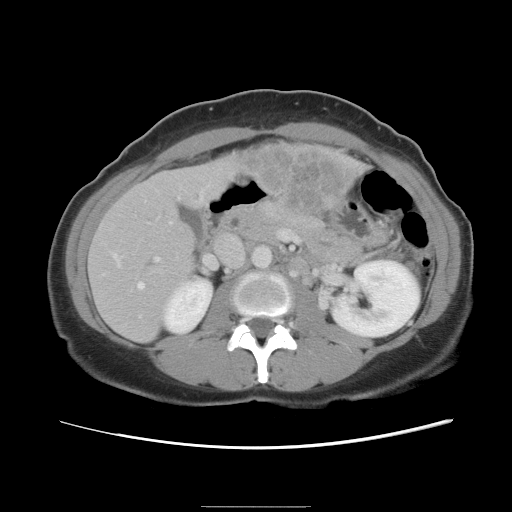 CT; Liver; Image size 512x512
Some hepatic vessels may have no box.
Liver tumor — (230, 145, 358, 213).
Hepatic vessel — (118, 262, 119, 265), (278, 229, 299, 241), (112, 253, 121, 258), (154, 257, 158, 260), (211, 238, 243, 270), (178, 195, 179, 197), (199, 191, 202, 200), (137, 282, 142, 287), (169, 221, 171, 222).